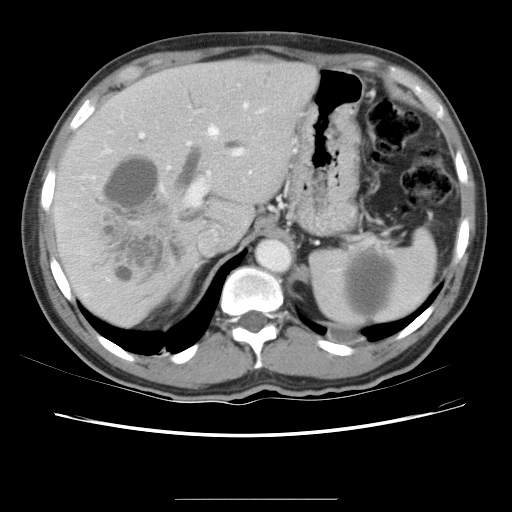

Abdomen; CT; 512x512 px

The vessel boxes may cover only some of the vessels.
* hepatic vessel: 186, 177, 206, 206; 187, 141, 190, 144; 167, 166, 170, 168; 208, 126, 217, 137; 139, 132, 143, 136; 103, 147, 109, 152; 243, 102, 247, 107; 232, 148, 244, 155; 249, 170, 251, 173; 257, 108, 263, 113; 205, 172, 210, 176
* liver tumor: 92, 150, 186, 283